Slice index 53, Brain, 240x240 px, Field of view 240x240 mm
FLAIR magnetic resonance.
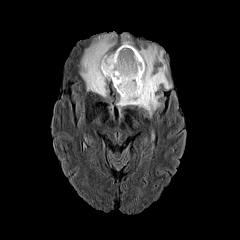
T1-weighted MR image.
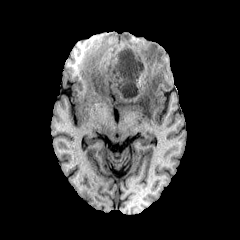
Post-contrast T1-weighted MR image.
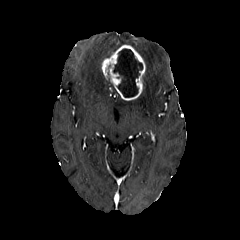
T2-weighted MR.
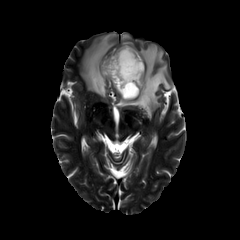
<segmentation>
  <non-enhancing_tumor_core><box>113,49,142,97</box></non-enhancing_tumor_core>
  <edema><box>80,31,117,98</box>, <box>113,33,172,118</box></edema>
  <enhancing_tumor><box>101,42,145,101</box></enhancing_tumor>
</segmentation>